Slice index 66 | Image size 240x240 | Head
FLAIR magnetic resonance.
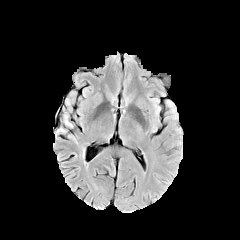
T1-weighted MR image.
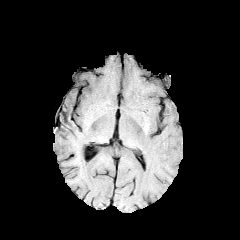
Post-contrast T1-weighted MR image.
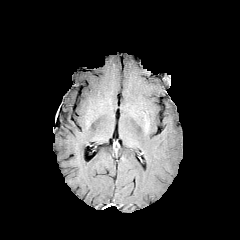
T2-weighted MR image.
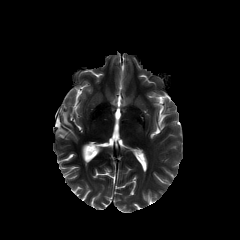
Segmented structures:
* edema: (x1=63, y1=114, x2=72, y2=127)